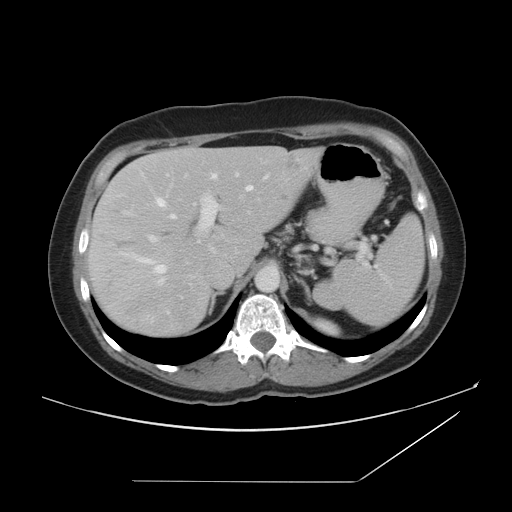 CT | Liver | Image size 512x512

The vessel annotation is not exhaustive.
Liver tumor at bbox(283, 158, 297, 170).
Hepatic vessel at bbox(154, 265, 165, 273); bbox(156, 198, 165, 206); bbox(199, 194, 219, 229); bbox(191, 276, 192, 277); bbox(211, 173, 215, 178); bbox(197, 240, 199, 242); bbox(235, 173, 238, 176); bbox(149, 235, 156, 241); bbox(170, 214, 175, 217); bbox(123, 210, 130, 214); bbox(208, 190, 209, 192); bbox(120, 252, 152, 262); bbox(158, 277, 164, 284); bbox(246, 185, 252, 190); bbox(264, 175, 268, 178).